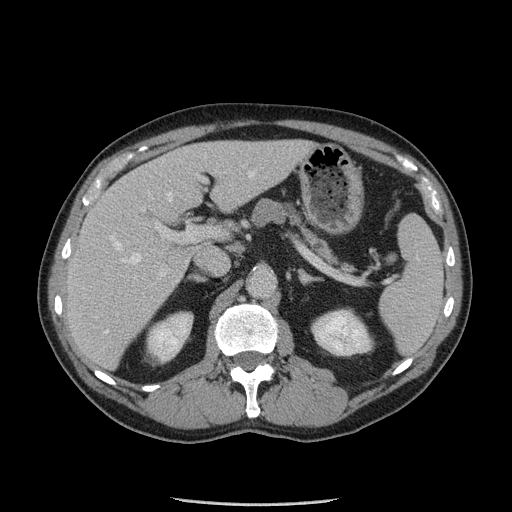

CT slice; 512x512 px

The pancreas is located at [x1=251, y1=198, x2=355, y2=274]. The pancreatic tumor is bounded by [x1=284, y1=203, x2=294, y2=214].